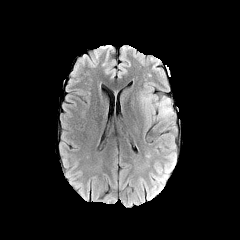
FLAIR MR.
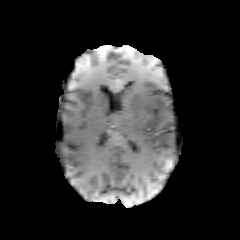
T1-weighted MR image of the same slice.
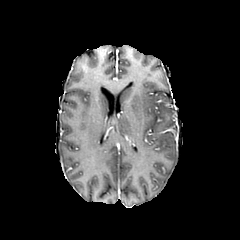
Post-contrast T1-weighted MR.
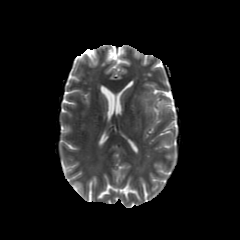
T2-weighted MR.
Head.
{"edema": ["<bbox>140, 86, 176, 125</bbox>"]}